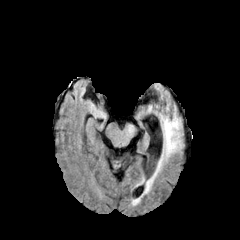
FLAIR MR.
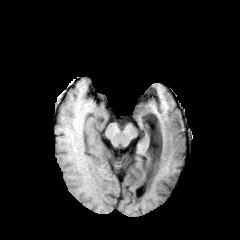
T1-weighted MRI.
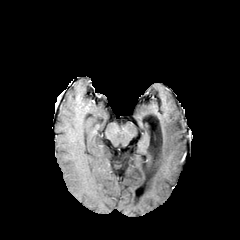
Post-contrast T1-weighted MR image of the same slice.
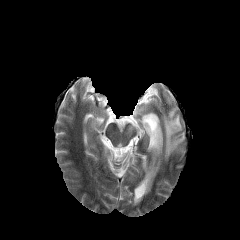
T2-weighted MR image of the same slice.
Brain
{"edema": ["161, 114, 181, 158", "145, 160, 163, 193"]}